512x512, Field of view 387x387 mm, Slice 107 of 811, Computed tomography 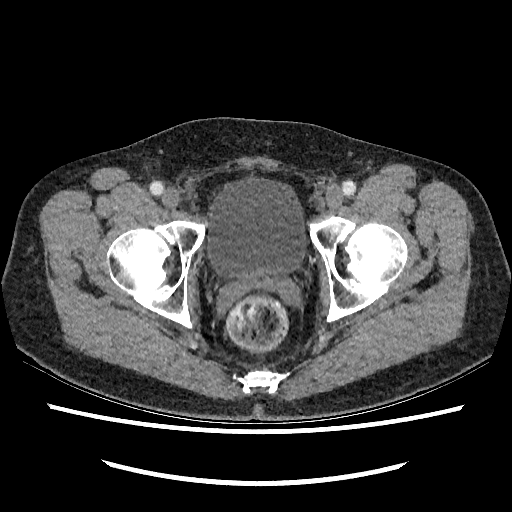

Urinary bladder: bounding box 207, 174, 306, 278.